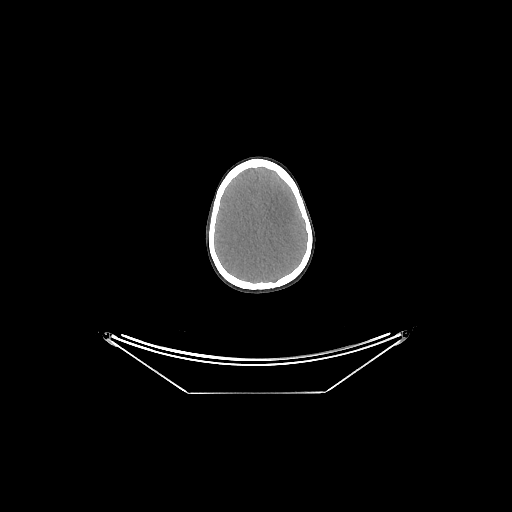

Brain. CT image. 512x512 px.

The brain is located at region(214, 166, 307, 283).